CT slice, Lung 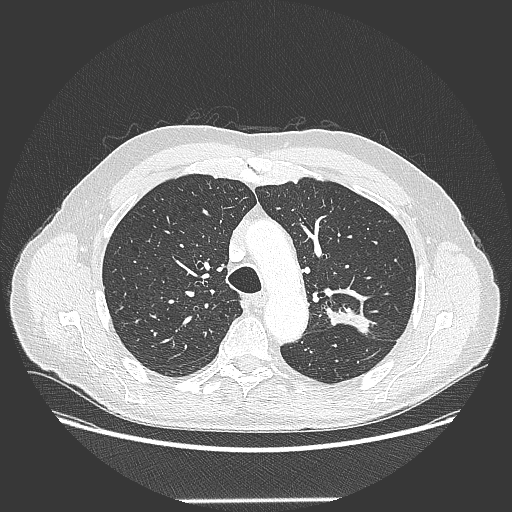

The lung tumor is bounded by x1=327 y1=306 x2=375 y2=335.